FLAIR MR image.
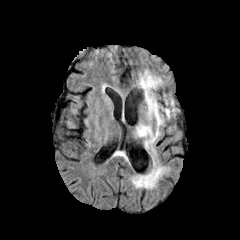
T1-weighted magnetic resonance.
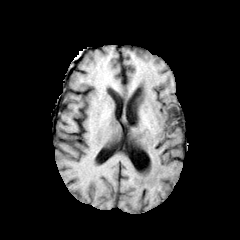
Post-contrast T1-weighted magnetic resonance.
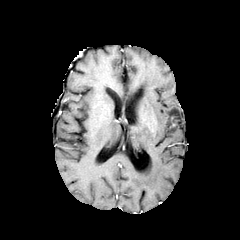
T2-weighted MR.
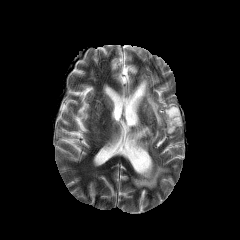
2 edema regions are bounded by 133:70:178:156, 131:161:168:189.